FLAIR magnetic resonance.
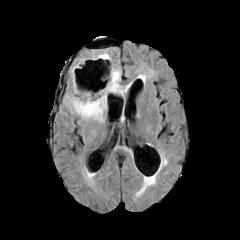
T1-weighted MR.
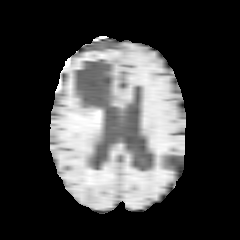
Post-contrast T1-weighted MR image.
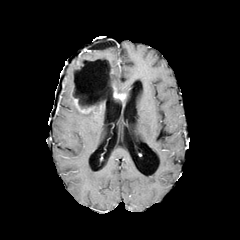
T2-weighted magnetic resonance.
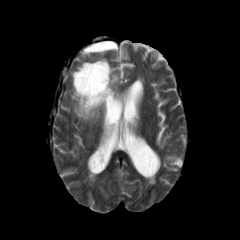
240x240
Edema: region(108, 65, 129, 96); region(98, 50, 108, 59); region(68, 90, 107, 122).
Non-enhancing tumor core: region(74, 64, 114, 111).